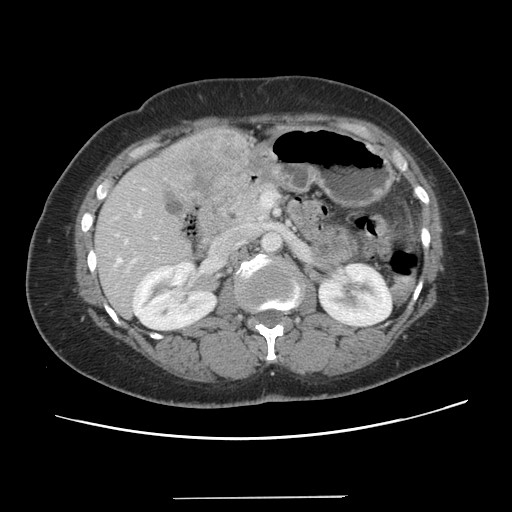

Abdomen, Image size 512x512, CT slice
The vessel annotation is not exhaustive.
6 hepatic vessel regions are located at 154:236:156:238, 125:239:127:242, 114:258:121:266, 131:259:135:262, 116:234:118:235, 135:210:140:217. The liver tumor is bounded by 167:131:241:196.